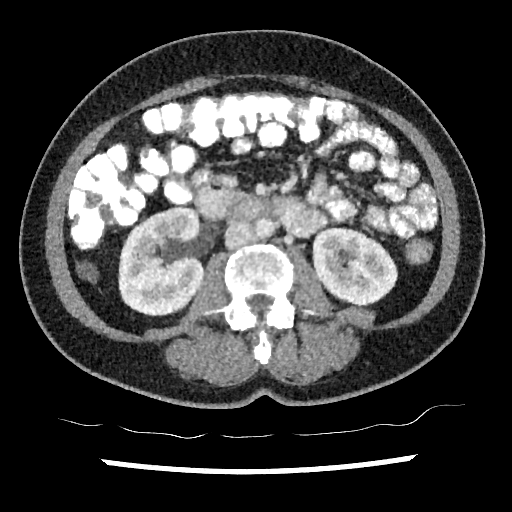

Abdomen; Image size 512x512; CT image
Kidney — box=[119, 208, 203, 314]; box=[314, 228, 396, 304].